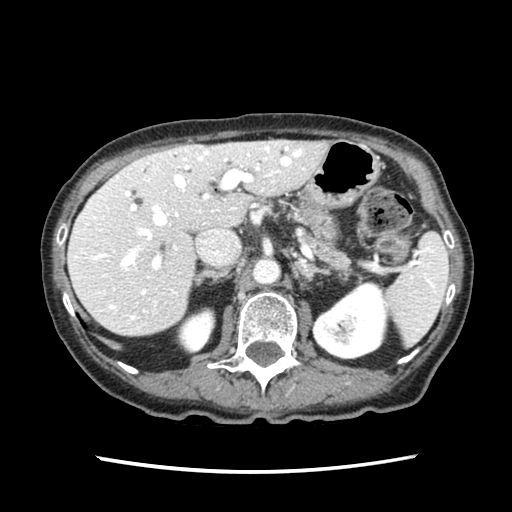 Computed tomography
Pancreas: x1=308 y1=237 x2=350 y2=275.